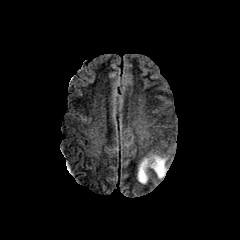
FLAIR MRI.
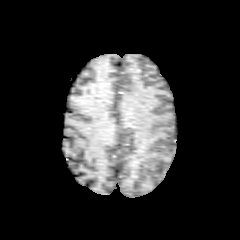
T1-weighted MR.
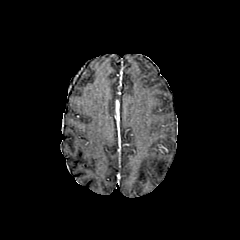
Post-contrast T1-weighted magnetic resonance of the same slice.
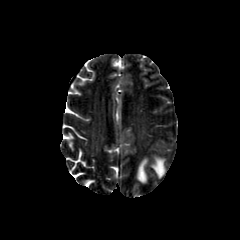
T2-weighted magnetic resonance.
Image size 240x240
{"edema": ["(137, 155, 165, 183)"]}